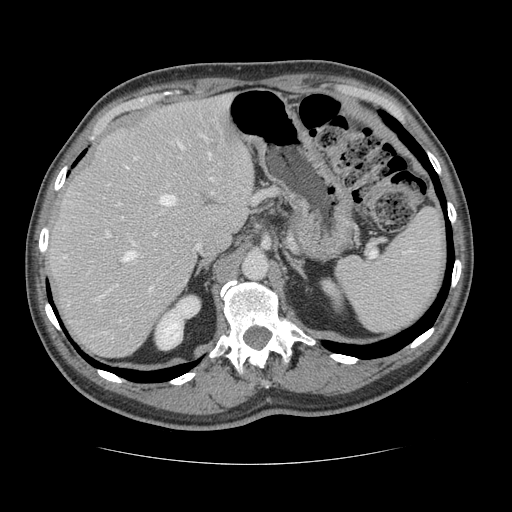

CT scan slice. 512x512.
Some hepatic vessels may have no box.
Largest 15 of 18 hepatic vessel regions at rect(208, 152, 211, 158); rect(131, 241, 135, 244); rect(107, 289, 110, 291); rect(159, 194, 175, 205); rect(149, 287, 152, 290); rect(209, 177, 212, 179); rect(63, 255, 66, 257); rect(171, 140, 182, 148); rect(126, 166, 128, 168); rect(157, 156, 159, 158); rect(105, 230, 109, 236); rect(96, 293, 105, 299); rect(198, 133, 205, 138); rect(196, 244, 199, 247); rect(122, 251, 135, 260).